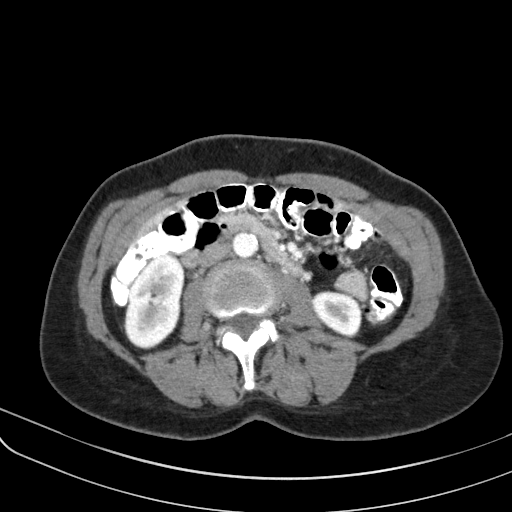 CT
The pancreas is bounded by 220,212,268,238.